CT image. Slice index 133. Thorax. 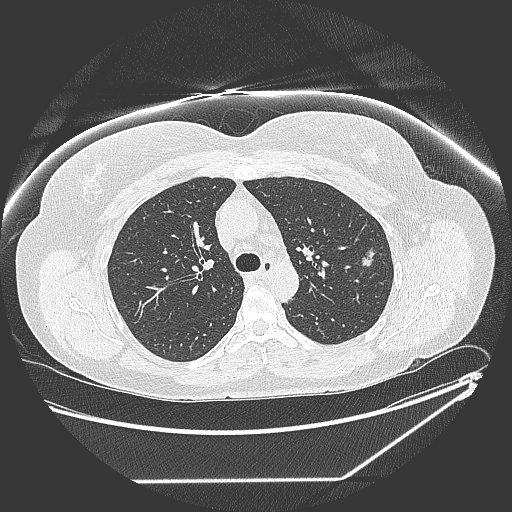 Lung tumor: bounding box (362, 247, 376, 267).